CT slice. Image size 512x512. 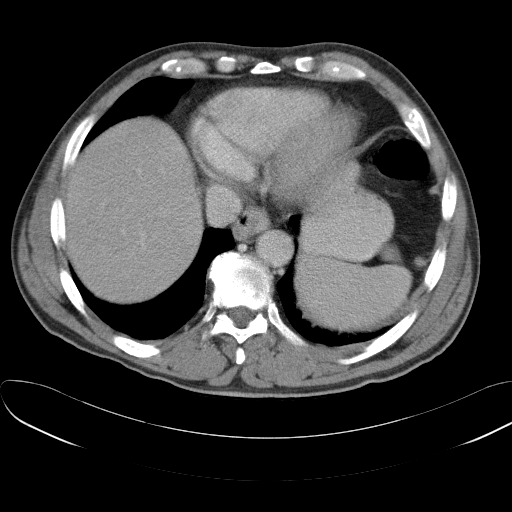 {
  "spleen": [
    "bbox=[295, 257, 410, 333]"
  ]
}